CT; Field of view 700x700 mm
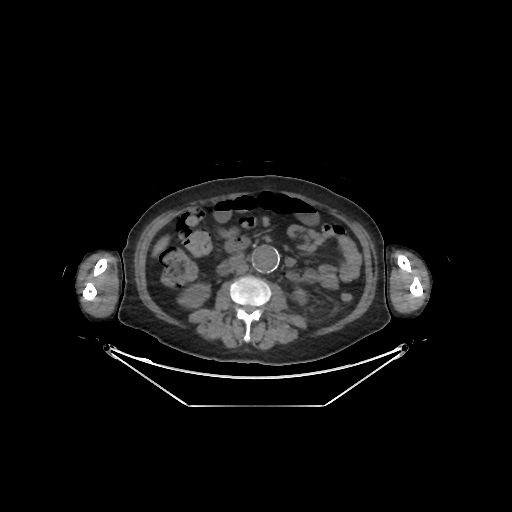
Bone = <box>83,258,107,300</box>, <box>230,277,270,340</box>, <box>398,254,422,297</box>.
Liver = <box>155,238,167,253</box>.
Kidney = <box>291,288,307,305</box>, <box>177,283,210,308</box>.